FLAIR MRI.
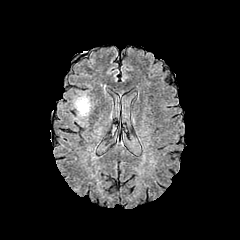
T1-weighted MRI.
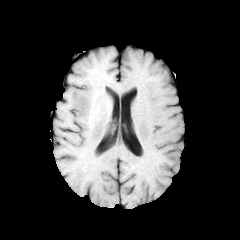
Post-contrast T1-weighted MRI.
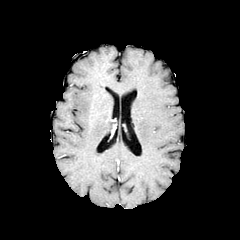
T2-weighted MR image.
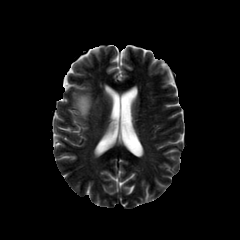
Head.
Edema — (x1=75, y1=96, x2=90, y2=116).